Computed tomography; Slice 21/122

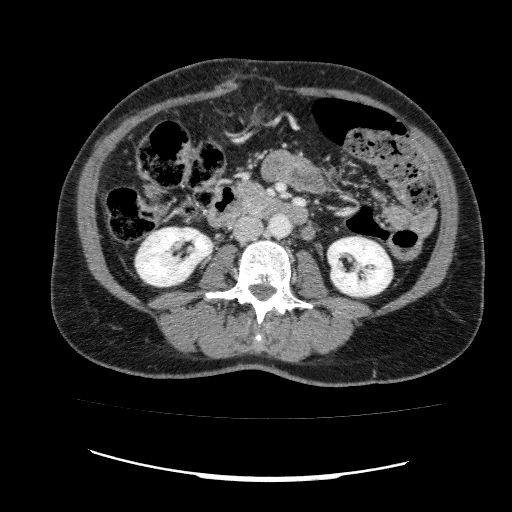 2 kidney regions are located at region(136, 228, 211, 286); region(328, 237, 392, 296).